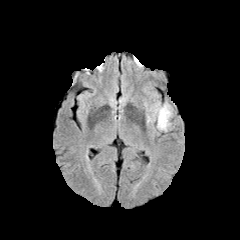
FLAIR MR.
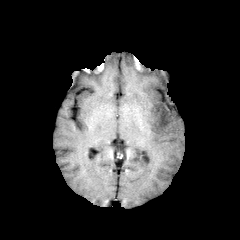
T1-weighted MRI.
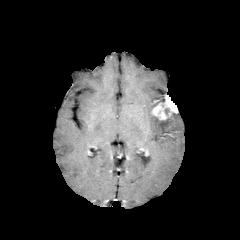
Post-contrast T1-weighted MRI.
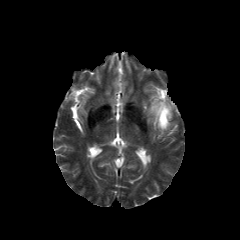
T2-weighted MR image.
Brain.
edema: rect(157, 118, 172, 131) | enhancing tumor: rect(151, 96, 177, 120)